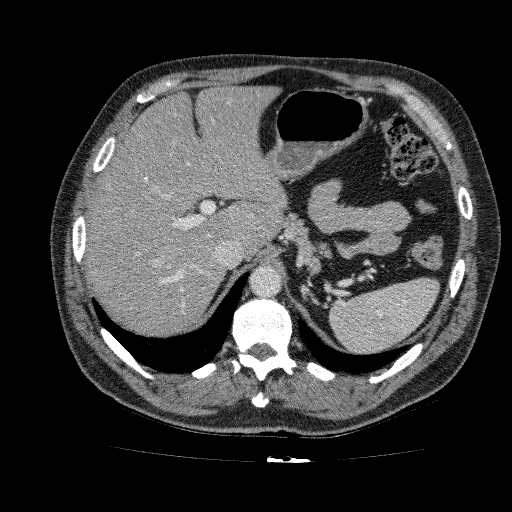

Liver; CT

Liver at x1=85, y1=85, x2=287, y2=336.